Slice 110 of 155
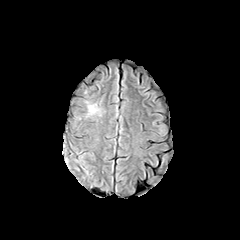
FLAIR MR.
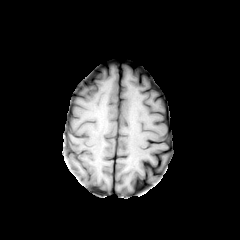
T1-weighted MR of the same slice.
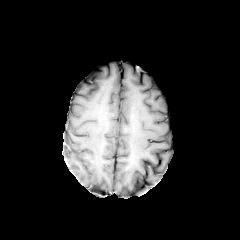
Post-contrast T1-weighted MR image.
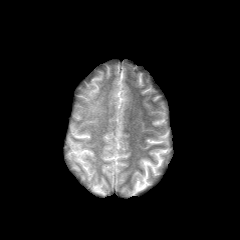
Same slice, T2-weighted MR.
Edema: bounding box bbox=[87, 103, 100, 116].